Head, Slice 103 of 155
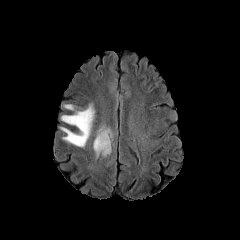
FLAIR MR image.
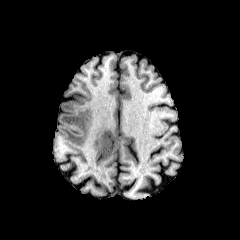
T1-weighted MR of the same slice.
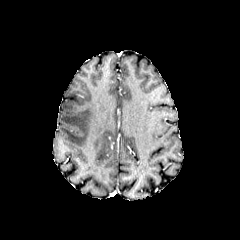
Post-contrast T1-weighted MR.
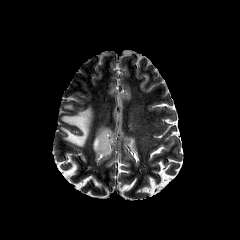
T2-weighted MR of the same slice.
Edema at x1=65, y1=104, x2=74, y2=109; x1=94, y1=125, x2=110, y2=158; x1=60, y1=104, x2=94, y2=146.